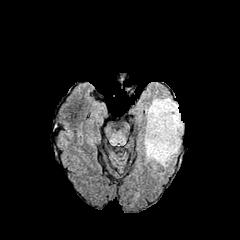
FLAIR MR.
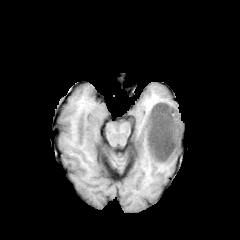
T1-weighted MR image of the same slice.
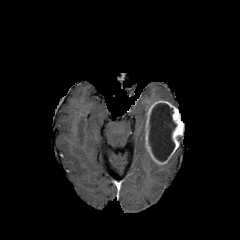
Same slice, post-contrast T1-weighted MR image.
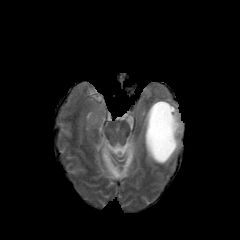
T2-weighted MRI of the same slice.
<segmentation>
  <non-enhancing_tumor_core><box>149,103,175,161</box></non-enhancing_tumor_core>
  <enhancing_tumor><box>144,100,183,164</box></enhancing_tumor>
  <edema><box>152,97,178,107</box>, <box>145,146,153,163</box>, <box>142,108,148,145</box></edema>
</segmentation>